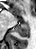
MR image; 36x49
Segmented structures:
• posterior hippocampus: bbox=[14, 23, 29, 37]